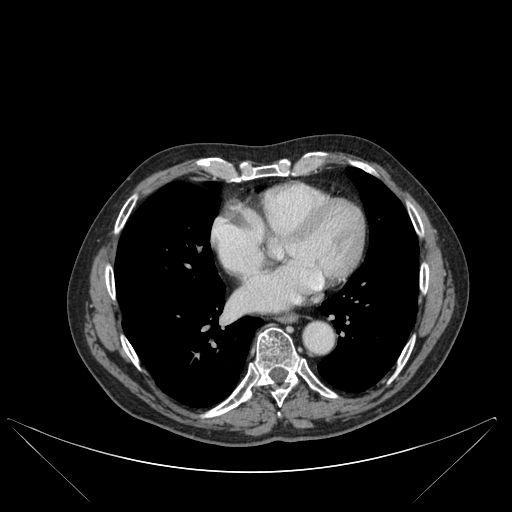 Chest, CT slice
bone:
  - {"x1": 420, "y1": 263, "x2": 428, "y2": 292}
  - {"x1": 203, "y1": 328, "x2": 336, "y2": 417}
  - {"x1": 395, "y1": 336, "x2": 414, "y2": 375}
  - {"x1": 196, "y1": 159, "x2": 222, "y2": 166}
  - {"x1": 115, "y1": 196, "x2": 135, "y2": 232}
  - {"x1": 234, "y1": 166, "x2": 288, "y2": 181}
  - {"x1": 105, "y1": 266, "x2": 114, "y2": 298}
  - {"x1": 121, "y1": 337, "x2": 138, "y2": 367}
  - {"x1": 303, "y1": 153, "x2": 324, "y2": 157}
  - {"x1": 408, "y1": 204, "x2": 423, "y2": 234}
lung:
  - {"x1": 115, "y1": 181, "x2": 262, "y2": 406}
  - {"x1": 318, "y1": 167, "x2": 418, "y2": 392}